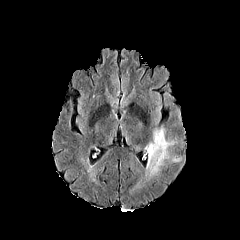
FLAIR magnetic resonance.
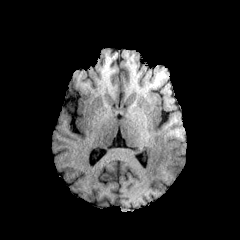
Same slice, T1-weighted MRI.
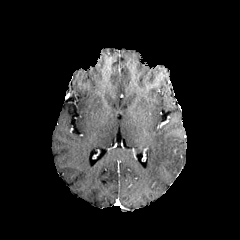
Post-contrast T1-weighted MR image.
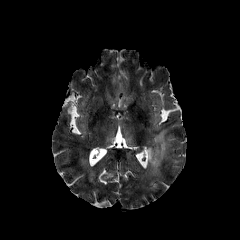
T2-weighted MR of the same slice.
Head
{"edema": ["l=145, t=128, r=172, b=175"]}